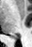 Medial temporal lobe. MR image. Posterior hippocampus: bounding box left=14, top=38, right=17, bottom=39.